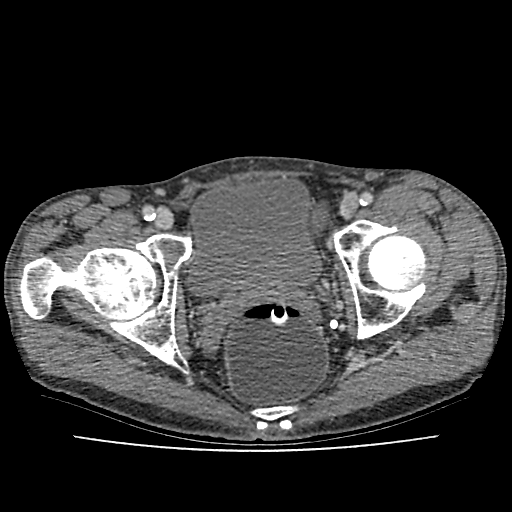
Image size 512x512; CT
Urinary bladder: (left=186, top=178, right=321, bottom=297).